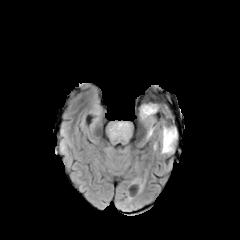
FLAIR MRI.
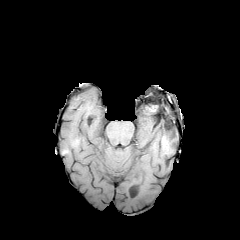
T1-weighted magnetic resonance.
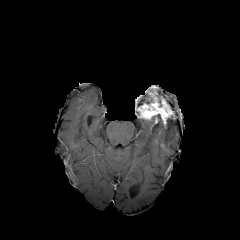
Post-contrast T1-weighted MRI of the same slice.
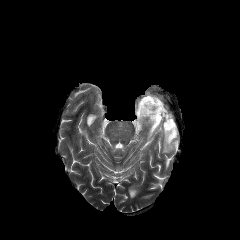
T2-weighted MRI.
240x240
The enhancing tumor appears at [x1=137, y1=96, x2=171, y2=127]. 2 edema regions are located at [x1=142, y1=119, x2=159, y2=137], [x1=154, y1=124, x2=177, y2=154]. The non-enhancing tumor core is located at [x1=148, y1=114, x2=174, y2=137].